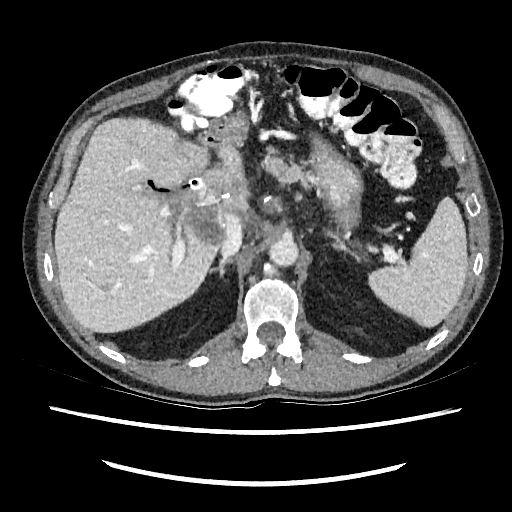 CT scan slice.
<segmentation>
  <liver>(x1=246, y1=205, x2=250, y2=227), (x1=188, y1=178, x2=203, y2=189), (x1=54, y1=118, x2=243, y2=331)</liver>
  <hepatic_lesion>(x1=161, y1=167, x2=248, y2=244)</hepatic_lesion>
</segmentation>